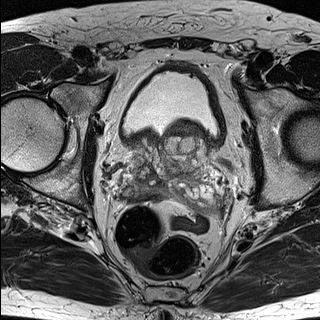
T2-weighted MRI.
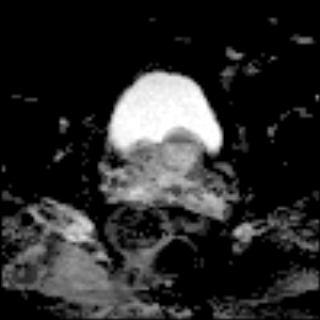
ADC MRI of the same slice.
Pelvis; 320x320 px
Prostate transition zone: bounding box 132,126,207,178.